Pelvis | Image size 512x512 | CT scan slice 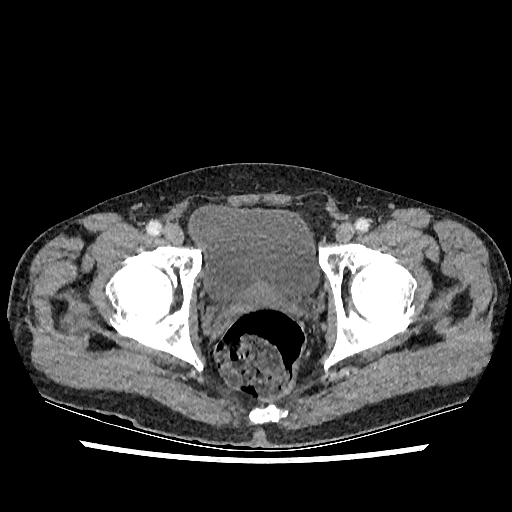

Urinary bladder: (191,203,320,326).